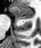
41x48 px. Magnetic resonance. Hippocampus.

anterior_hippocampus:
  - 12, 6, 34, 16
posterior_hippocampus:
  - 18, 17, 31, 19